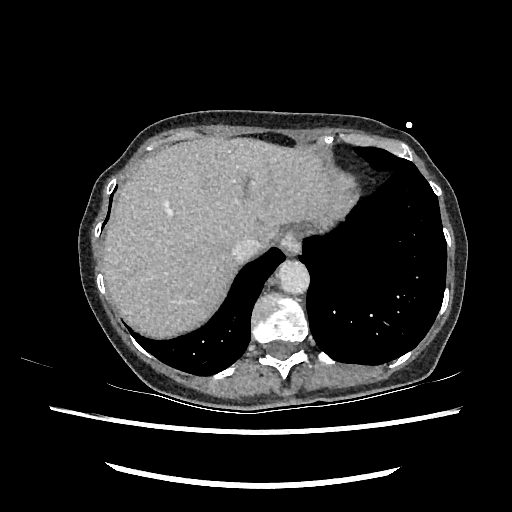
Liver. 512x512. Computed tomography.
<segmentation>
  <liver>x1=105 y1=138 x2=347 y2=335</liver>
</segmentation>